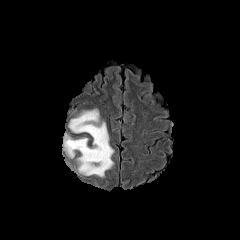
FLAIR MRI.
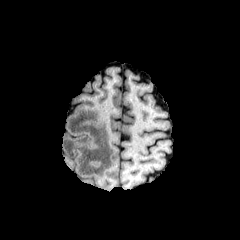
Same slice, T1-weighted MRI.
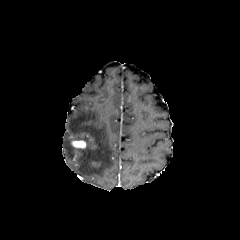
Post-contrast T1-weighted MR image.
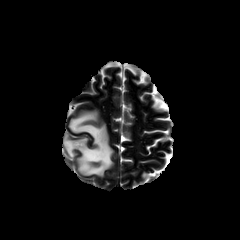
T2-weighted MRI of the same slice.
240x240 px; Brain
Enhancing tumor: bounding box box(71, 138, 88, 149).
Edema: bounding box box(63, 110, 114, 177).